Slice index 114
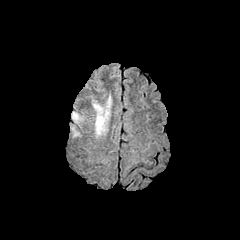
FLAIR MR.
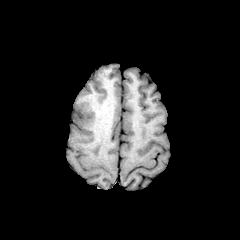
Same slice, T1-weighted MRI.
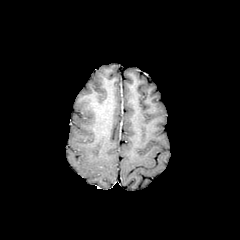
Post-contrast T1-weighted MR of the same slice.
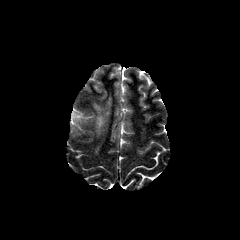
T2-weighted MR image of the same slice.
Edema: bounding box 72 101 108 127, 96 117 104 134.